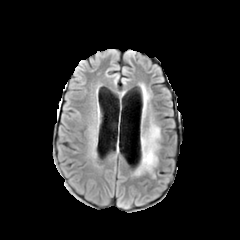
FLAIR MRI.
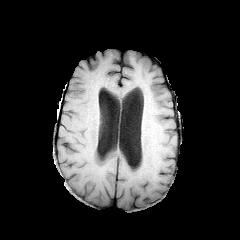
T1-weighted MRI.
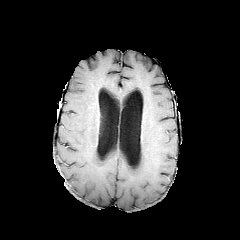
Post-contrast T1-weighted MR.
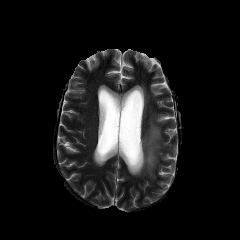
T2-weighted MRI of the same slice.
{
  "edema": [
    "x1=142 y1=87 x2=149 y2=101",
    "x1=134 y1=121 x2=160 y2=175"
  ]
}